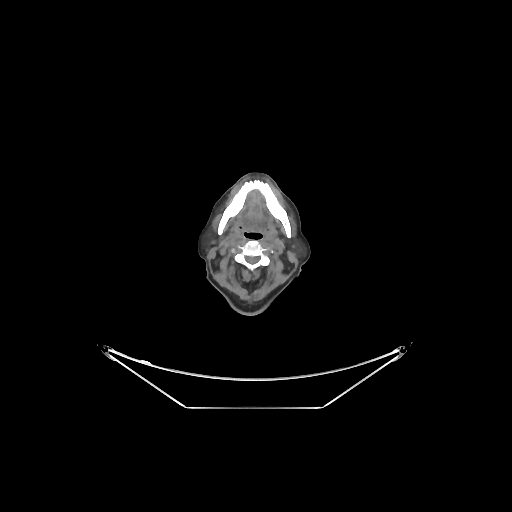 CT scan slice
bone: rect(233, 241, 272, 273); rect(218, 180, 290, 237)